Image width 240 mm, 240x240 px, Slice 113/155
FLAIR magnetic resonance.
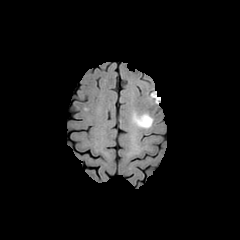
T1-weighted MR image.
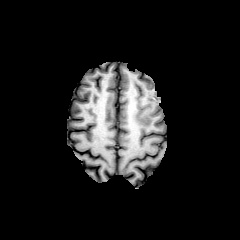
Post-contrast T1-weighted MRI.
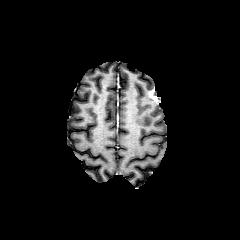
T2-weighted MR image.
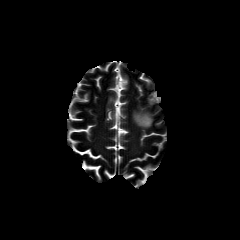
enhancing_tumor:
  - [149, 88, 160, 102]
edema:
  - [132, 110, 153, 128]